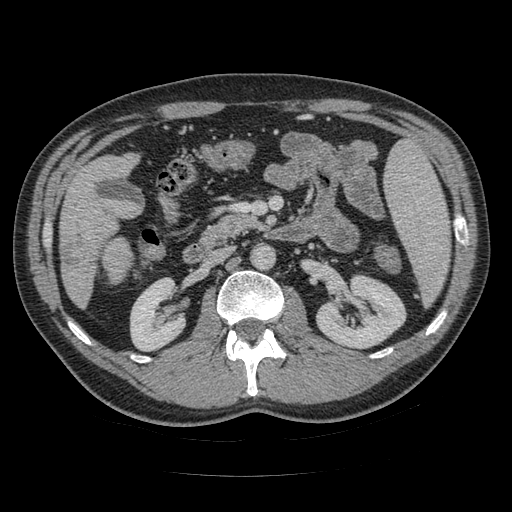 CT image.
pancreas:
  - bbox(204, 214, 256, 243)